Slice index 572. CT slice. 512x512.

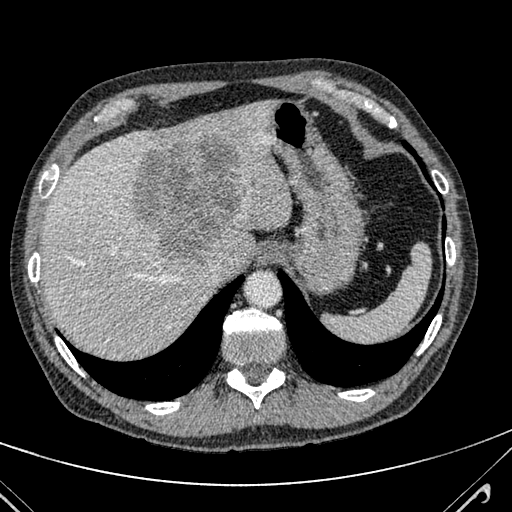 Liver = {"x1": 43, "y1": 98, "x2": 291, "y2": 357}.
Liver lesion = {"x1": 132, "y1": 135, "x2": 245, "y2": 264}.